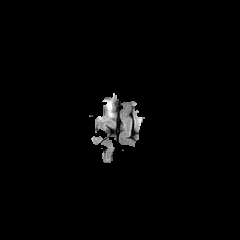
FLAIR MR.
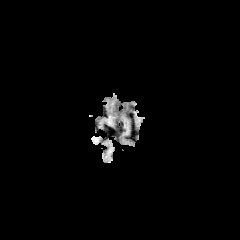
T1-weighted magnetic resonance.
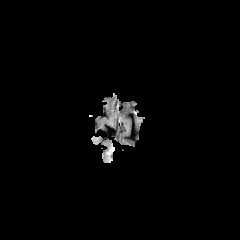
Post-contrast T1-weighted magnetic resonance.
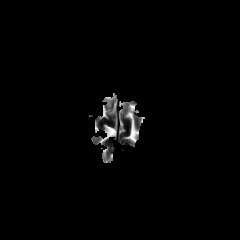
T2-weighted MRI.
Image size 240x240. Head.
- non-enhancing tumor core: (106,102,113,115)